FLAIR MRI.
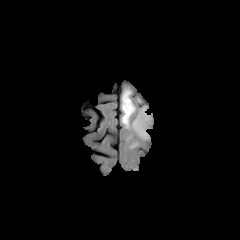
T1-weighted MR.
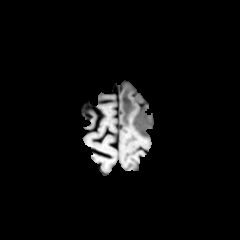
Post-contrast T1-weighted MR image.
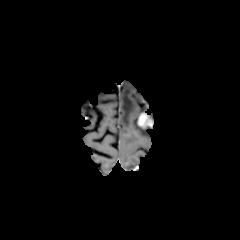
T2-weighted MRI.
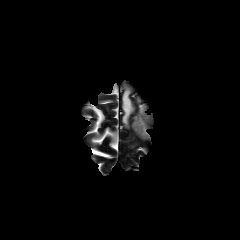
Edema = bbox=[132, 112, 148, 138]; bbox=[121, 87, 135, 128].
Enhancing tumor = bbox=[137, 112, 152, 128].